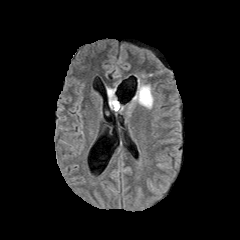
FLAIR MR image.
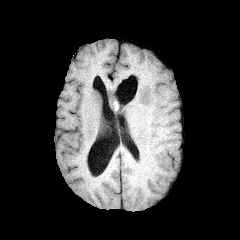
T1-weighted MRI.
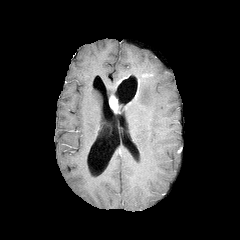
Same slice, post-contrast T1-weighted MRI.
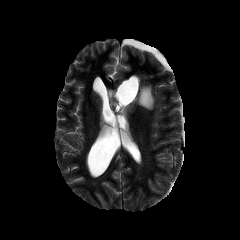
T2-weighted MR.
Image size 240x240
{
  "edema": [
    "107:76:153:113"
  ],
  "enhancing_tumor": [
    "109:96:119:111"
  ]
}